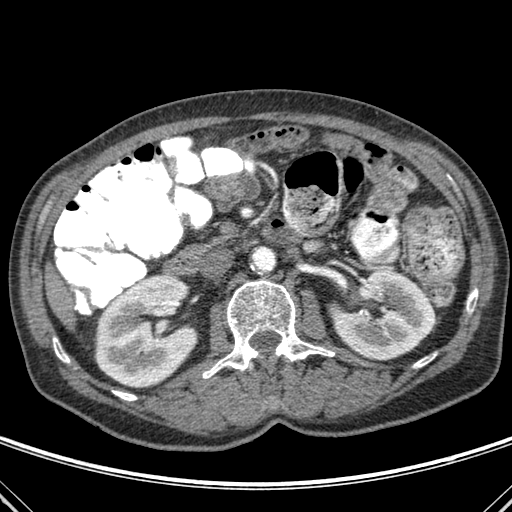
512x512. CT scan slice.

Segmented structures:
* bone: region(53, 337, 69, 363); region(413, 354, 435, 368); region(242, 208, 250, 217); region(112, 390, 136, 400); region(466, 288, 477, 313); region(333, 275, 346, 287); region(202, 280, 334, 378)
* kidney: region(334, 270, 434, 359); region(97, 276, 195, 386)
* liver: region(46, 265, 75, 329)